Slice 59/155
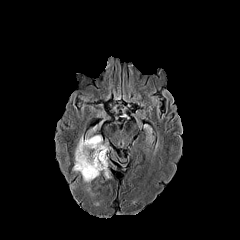
FLAIR MRI.
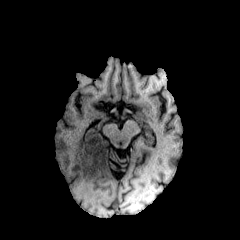
T1-weighted MRI.
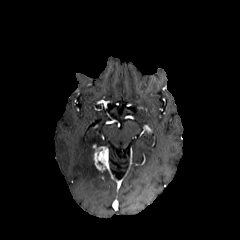
Same slice, post-contrast T1-weighted MRI.
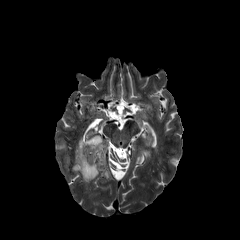
Same slice, T2-weighted MR.
enhancing tumor: <box>92,144,108,173</box> | edema: <box>72,135,101,182</box>